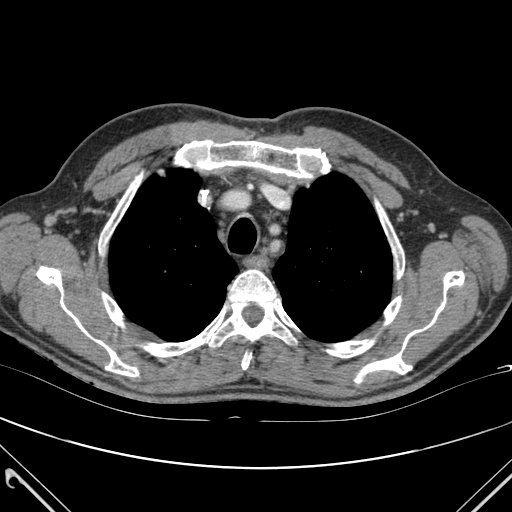
Image size 512x512, CT slice, Thorax
Lung = x1=272, y1=172, x2=391, y2=342; x1=109, y1=168, x2=238, y2=341.
Bone = x1=102, y1=293, x2=123, y2=326; x1=99, y1=173, x2=142, y2=242; x1=144, y1=270, x2=299, y2=356; x1=376, y1=201, x2=404, y2=278; x1=37, y1=266, x2=138, y2=376; x1=327, y1=340, x2=373, y2=357; x1=241, y1=353, x2=251, y2=369; x1=354, y1=271, x2=464, y2=382; x1=175, y1=140, x2=330, y2=177; x1=384, y1=296, x2=401, y2=324.